Computed tomography | Slice 33 of 154 | Abdomen 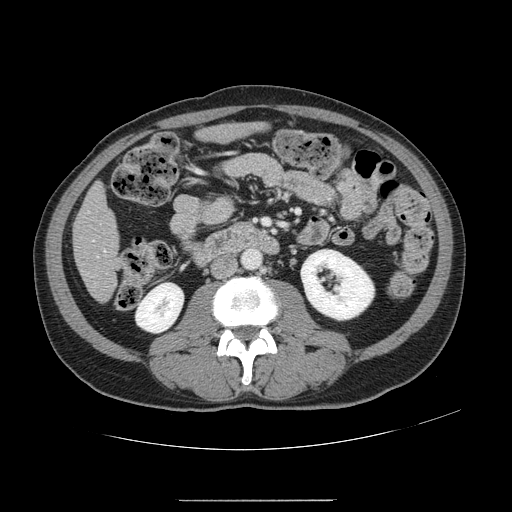
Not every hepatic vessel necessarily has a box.
Segmented structures:
• hepatic vessel: (x1=104, y1=250, x2=105, y2=251)